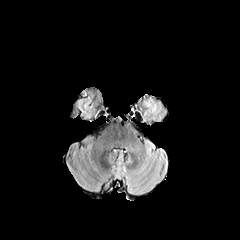
FLAIR MR image.
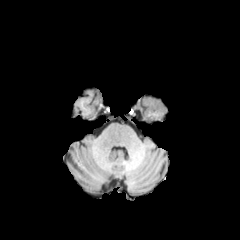
Same slice, T1-weighted MRI.
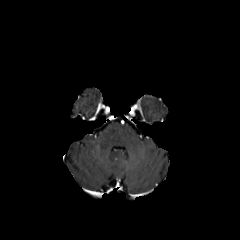
Post-contrast T1-weighted magnetic resonance.
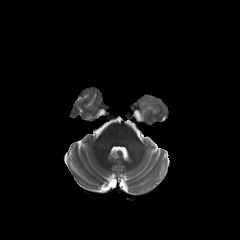
T2-weighted MRI.
Head
The edema is located at <box>142,96,160,120</box>.